FLAIR MRI.
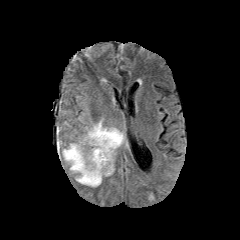
T1-weighted MRI.
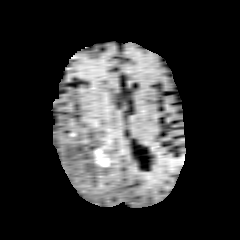
Post-contrast T1-weighted magnetic resonance.
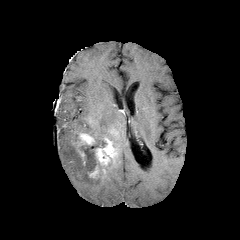
T2-weighted magnetic resonance.
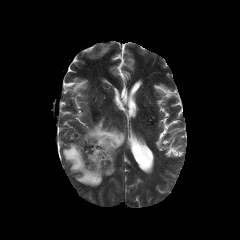
240x240
Enhancing tumor: bounding box (left=79, top=133, right=94, bottom=144), (left=96, top=130, right=119, bottom=164).
Edema: bounding box (left=61, top=118, right=123, bottom=187).